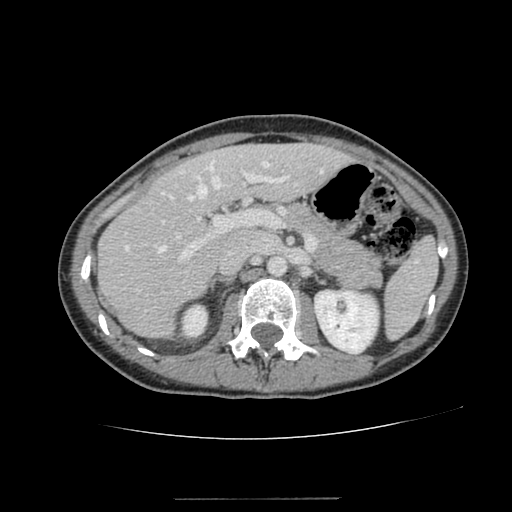 CT. Liver = x1=96 y1=144 x2=354 y2=337.
Kidney = x1=183 y1=306 x2=206 y2=335, x1=315 y1=291 x2=378 y2=353.